Head.
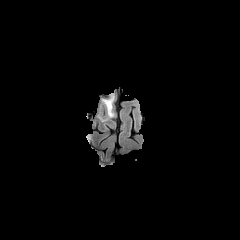
FLAIR magnetic resonance.
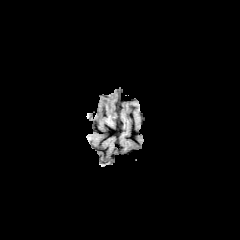
Same slice, T1-weighted MRI.
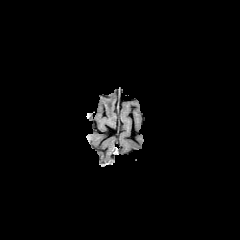
Same slice, post-contrast T1-weighted magnetic resonance.
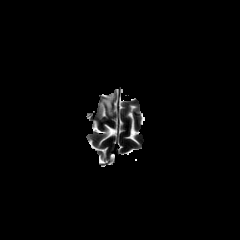
T2-weighted magnetic resonance of the same slice.
The edema appears at left=100, top=110, right=113, bottom=123. The non-enhancing tumor core is at left=104, top=98, right=113, bottom=115.